FLAIR MR image.
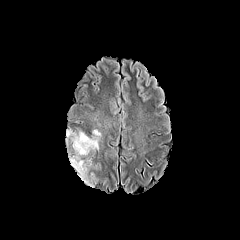
T1-weighted magnetic resonance.
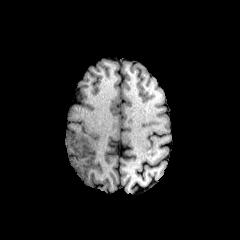
Post-contrast T1-weighted MR image.
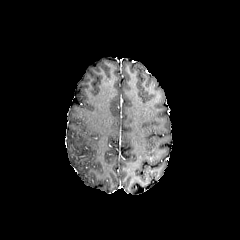
T2-weighted MR.
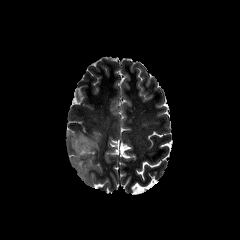
240x240 | Head
Segmented structures:
* edema: {"x1": 65, "y1": 129, "x2": 101, "y2": 180}